Slice 87/155. Brain.
FLAIR MR.
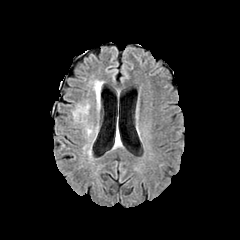
T1-weighted MR.
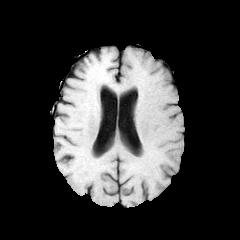
Post-contrast T1-weighted magnetic resonance.
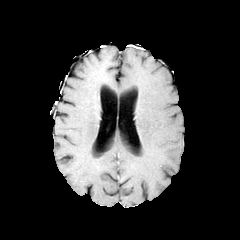
T2-weighted MR image.
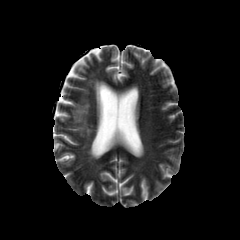
edema: [74,103,89,125], [84,125,93,136], [93,81,102,109]